Image width 360 mm, CT scan slice

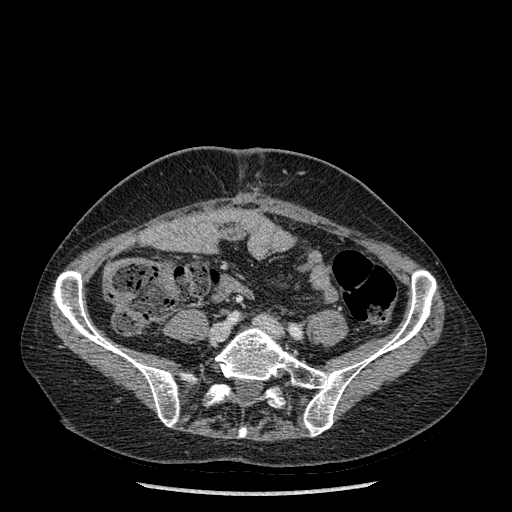

6 bone regions are located at 53,270,179,427; 181,374,196,382; 215,270,436,436; 206,384,233,404; 238,427,246,437; 263,388,284,407.